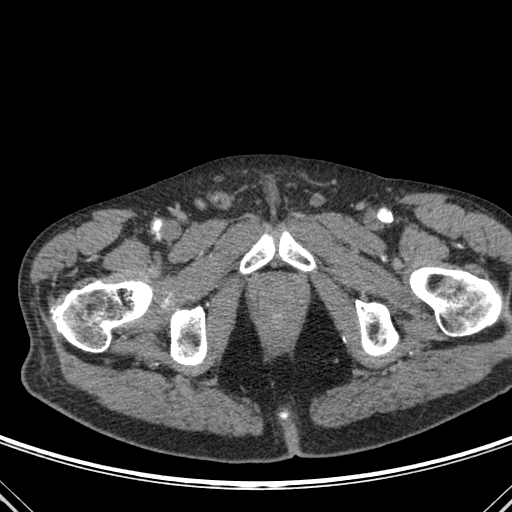
CT slice, Image size 512x512
Bone: (left=161, top=294, right=171, bottom=308), (left=409, top=267, right=506, bottom=336), (left=240, top=231, right=315, bottom=273), (left=52, top=280, right=159, bottom=352), (left=170, top=306, right=206, bottom=365), (left=355, top=300, right=398, bottom=356).